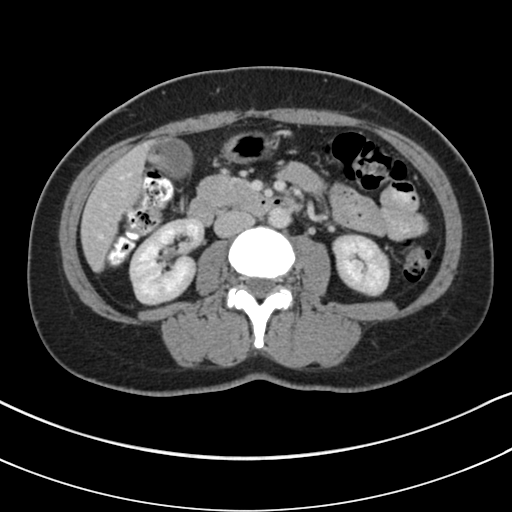 Image size 512x512; CT image
pancreas:
  - <bbox>197, 175, 259, 208</bbox>